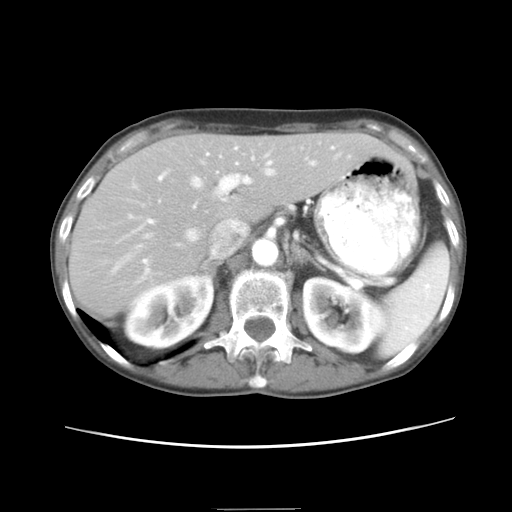
CT scan slice, Abdomen
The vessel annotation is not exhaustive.
11 hepatic vessel regions are located at x1=193 y1=204 x2=194 y2=206, x1=234 y1=146 x2=236 y2=148, x1=221 y1=196 x2=224 y2=200, x1=265 y1=160 x2=272 y2=174, x1=143 y1=259 x2=146 y2=262, x1=148 y1=219 x2=152 y2=222, x1=235 y1=162 x2=237 y2=163, x1=187 y1=230 x2=195 y2=239, x1=218 y1=174 x2=249 y2=193, x1=251 y1=156 x2=253 y2=158, x1=192 y1=177 x2=200 y2=185.